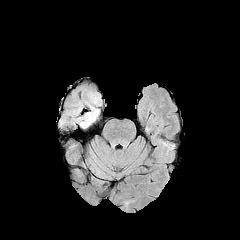
FLAIR magnetic resonance.
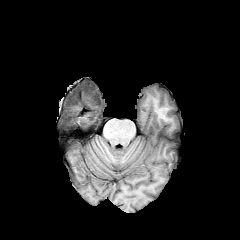
T1-weighted MR image.
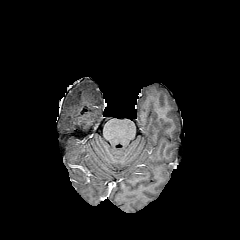
Post-contrast T1-weighted MR.
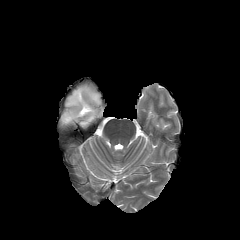
T2-weighted MR image.
240x240. Brain.
<segmentation>
  <edema>60, 92, 99, 128</edema>
  <non-enhancing_tumor_core>73, 92, 82, 106; 78, 87, 99, 105</non-enhancing_tumor_core>
</segmentation>